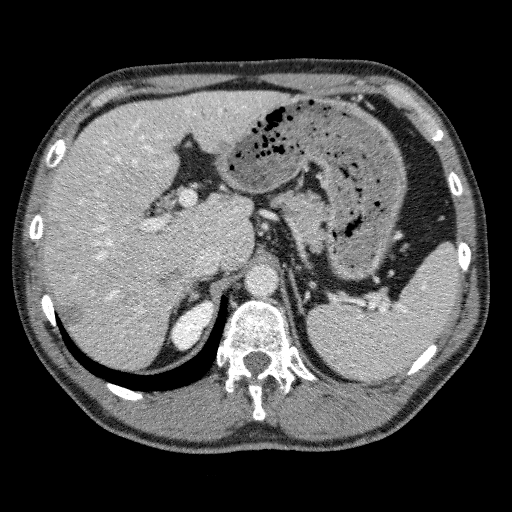
Abdomen | CT
<segmentation>
  <liver_lesion>box(211, 138, 232, 154); box(121, 290, 140, 306); box(217, 194, 233, 204); box(46, 218, 54, 229); box(58, 301, 85, 328); box(157, 267, 182, 287)</liver_lesion>
  <liver>box(42, 90, 289, 368)</liver>
  <kidney>box(172, 302, 212, 348)</kidney>
</segmentation>